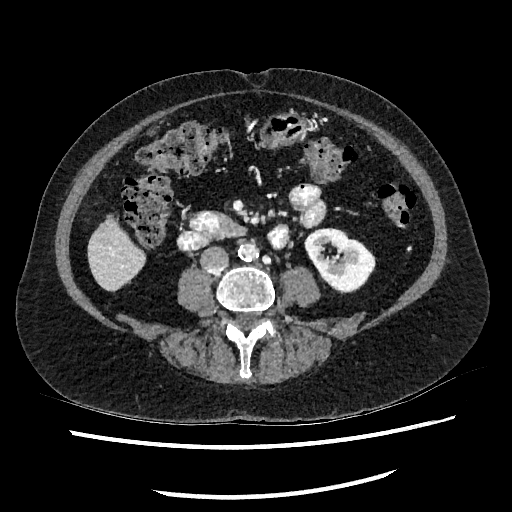 Liver | CT scan slice
Kidney = 305,224,374,290.
Liver = 88,222,143,290.